Slice index 80, Abdomen, CT scan slice

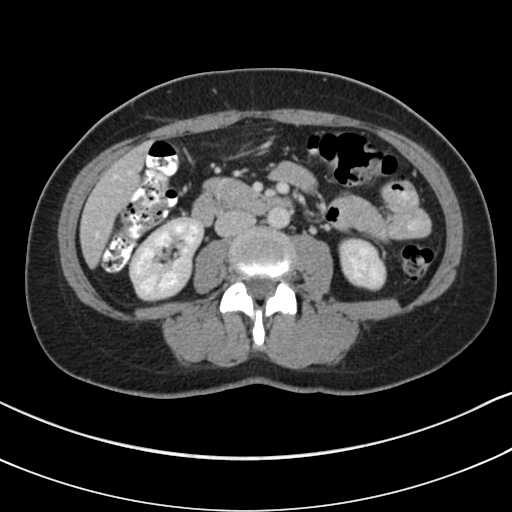
Pancreas: bounding box region(203, 177, 256, 205).